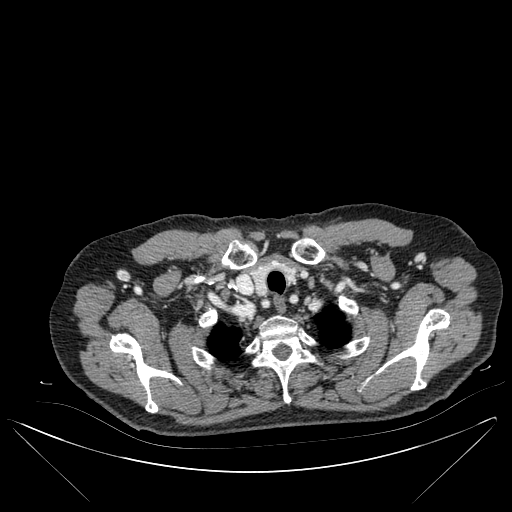

CT image; Chest; Image size 512x512
<segmentation>
  <bone>346,337,369,356; 292,238,324,264; 339,296,357,314; 222,240,256,269; 199,308,216,327; 377,309,449,390; 246,316,315,402; 192,347,213,367; 110,334,180,412</bone>
  <lung>208,324,240,360; 315,307,349,347; 270,284,279,291</lung>
</segmentation>